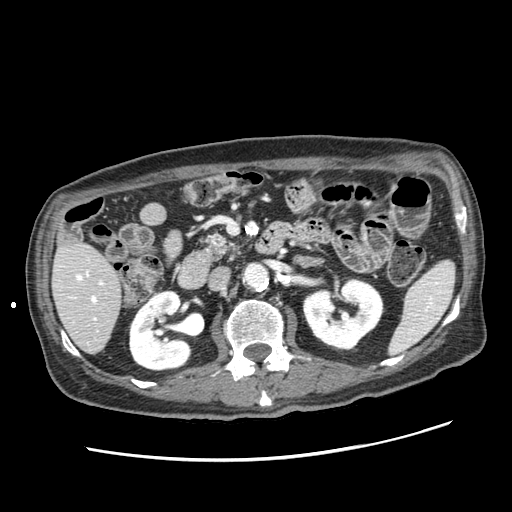

512x512, CT slice
pancreas:
  - 204 235 228 258